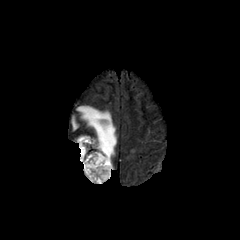
FLAIR MR.
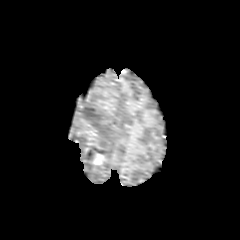
T1-weighted MRI.
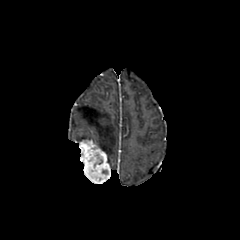
Same slice, post-contrast T1-weighted MRI.
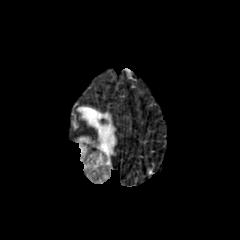
Same slice, T2-weighted magnetic resonance.
Head, 240x240 px
The enhancing tumor is at (75,138,111,183). The edema lies within (76,106,116,164).